Brain
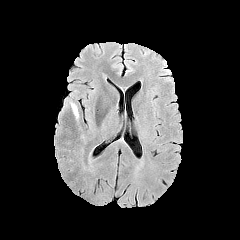
FLAIR MR image.
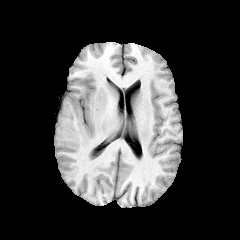
Same slice, T1-weighted magnetic resonance.
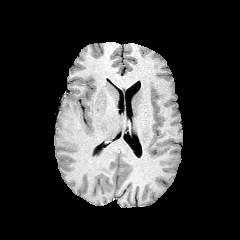
Post-contrast T1-weighted MR image of the same slice.
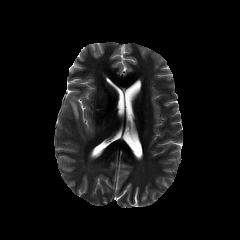
T2-weighted MR.
Edema = <box>66,98,79,122</box>.